CT scan slice

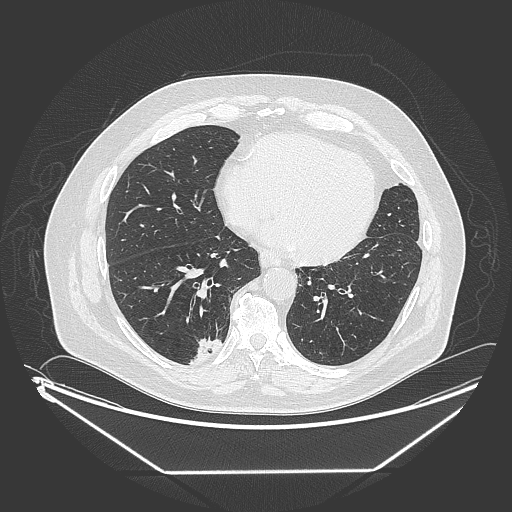

The lung tumor lies within box=[188, 337, 221, 364].